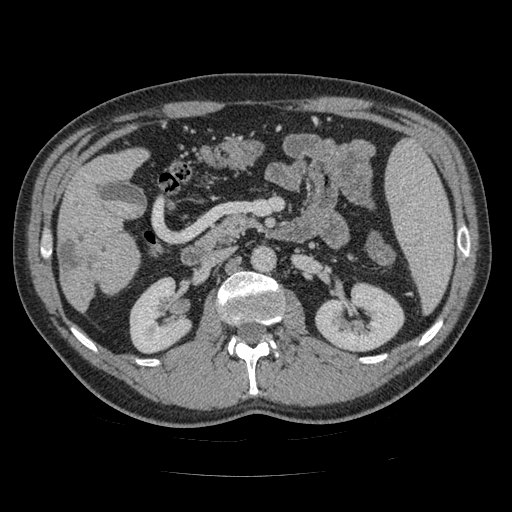

Abdomen; CT image
pancreas:
  - x1=200 y1=214 x2=255 y2=246